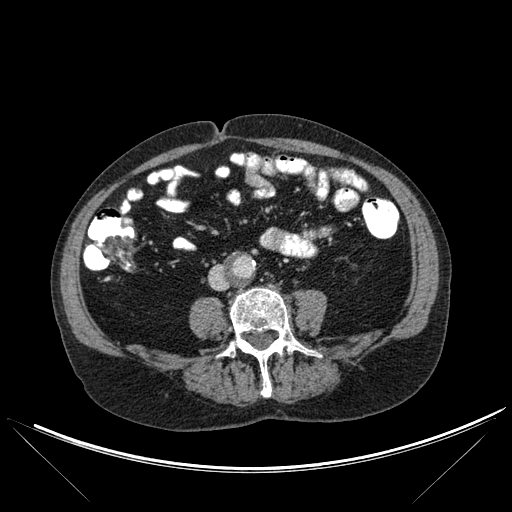 Image size 512x512 | CT

{"bone": ["[222,288,306,396]"]}